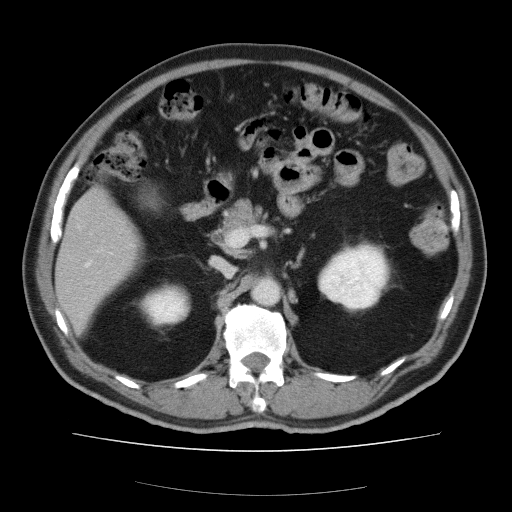 CT, Liver
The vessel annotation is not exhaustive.
hepatic vessel: <bbox>84, 261, 90, 266</bbox>